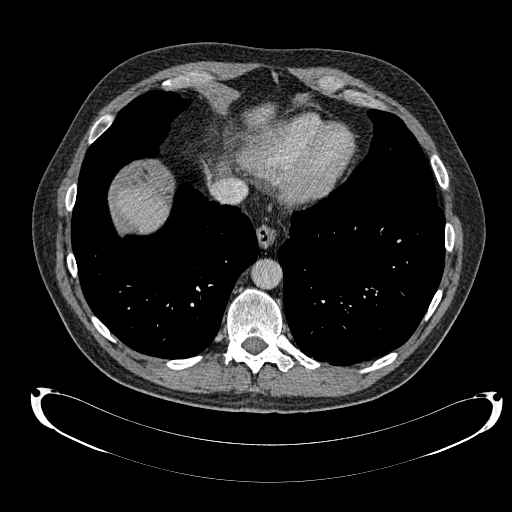 Abdomen | CT image | 512x512
{
  "liver": [
    "<bbox>250, 108, 271, 122</bbox>",
    "<bbox>118, 182, 169, 232</bbox>"
  ]
}